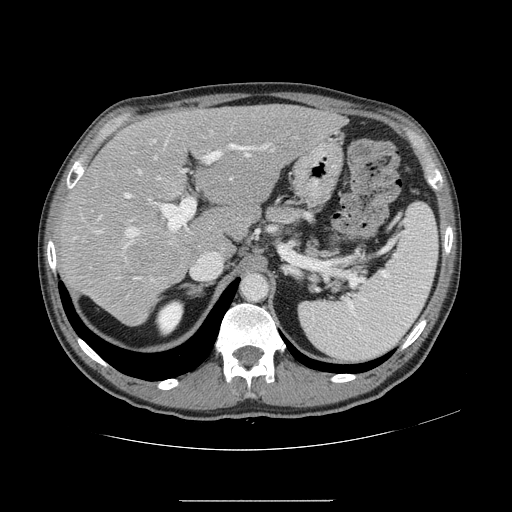

CT slice
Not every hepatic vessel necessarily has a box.
The liver tumor lies within (127, 241, 179, 275). The top 15 hepatic vessel regions (of 19) are located at (151, 278, 153, 280), (162, 198, 193, 229), (210, 130, 211, 132), (124, 227, 138, 248), (138, 171, 141, 173), (151, 139, 155, 142), (97, 217, 100, 220), (96, 229, 103, 232), (124, 192, 130, 197), (89, 226, 91, 229), (229, 144, 267, 156), (73, 237, 75, 240), (134, 277, 141, 278), (81, 215, 83, 219), (205, 152, 221, 162).